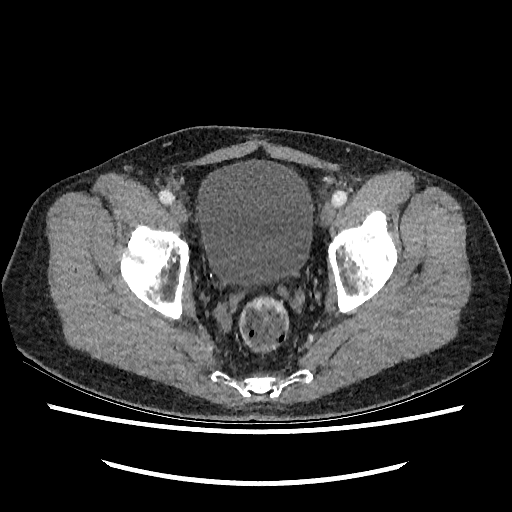
Lower abdomen; 512x512 px; CT
The urinary bladder lies within box=[195, 159, 314, 286].